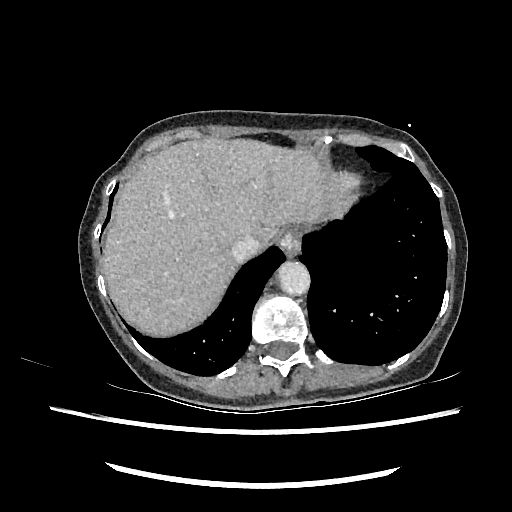

CT image

The liver appears at 106,138,347,333.